35x44 px | Medial temporal lobe | MR
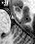

Anterior hippocampus — <box>14,6,20,12</box>.